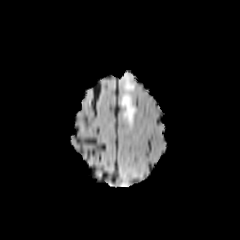
FLAIR magnetic resonance.
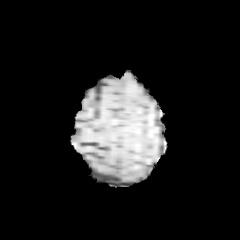
Same slice, T1-weighted MR image.
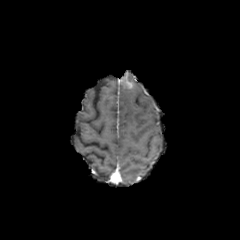
Post-contrast T1-weighted MR.
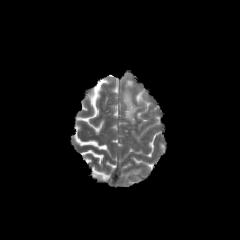
Same slice, T2-weighted magnetic resonance.
<segmentation>
  <edema>region(122, 89, 138, 125)</edema>
  <enhancing_tumor>region(121, 73, 133, 88)</enhancing_tumor>
</segmentation>